FLAIR MR.
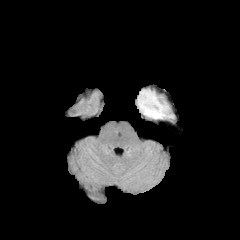
T1-weighted MRI.
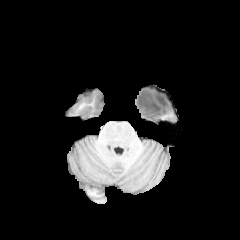
Post-contrast T1-weighted MRI.
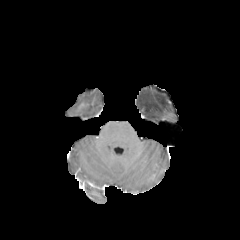
T2-weighted MR.
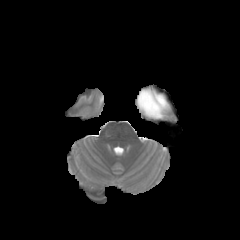
Edema: rect(150, 104, 172, 119).
Non-enhancing tumor core: rect(138, 89, 168, 117).